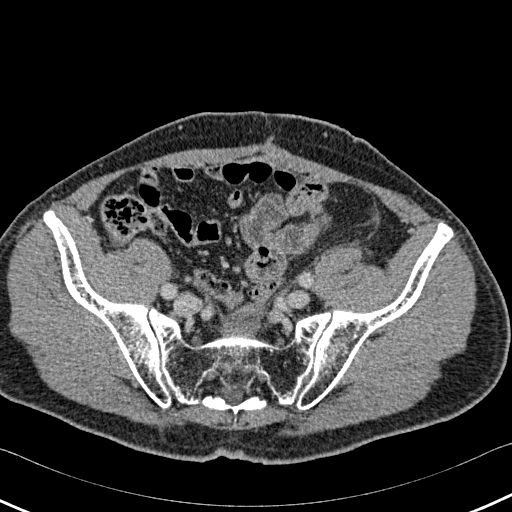 Computed tomography
Annotated regions:
- bone: 44:211:452:413